Brain | 240x240 | Field of view 240 mm wide, 1.00 mm slice spacing
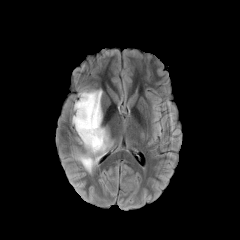
FLAIR MR image.
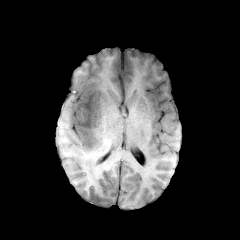
T1-weighted MR image.
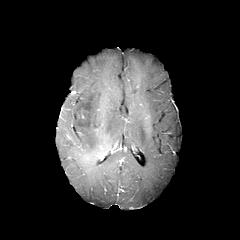
Same slice, post-contrast T1-weighted MR.
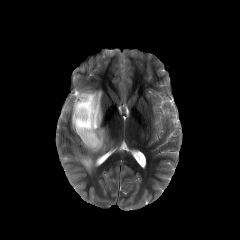
T2-weighted MR.
{"edema": ["region(72, 87, 109, 172)"]}